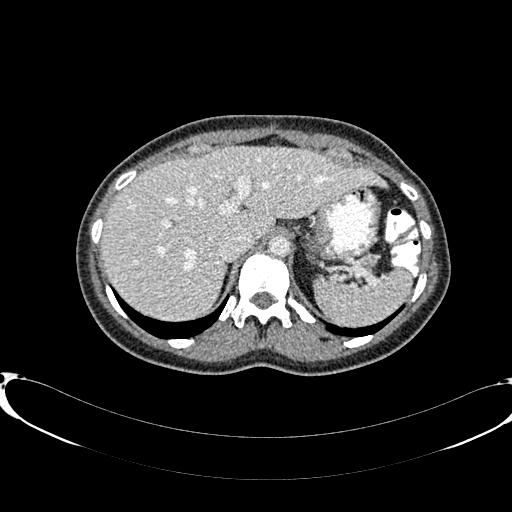 512x512 px, CT scan slice
The liver appears at <bbox>102, 147, 386, 318</bbox>.